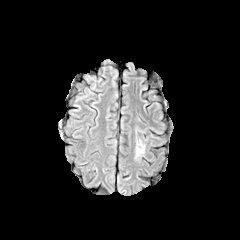
FLAIR MR.
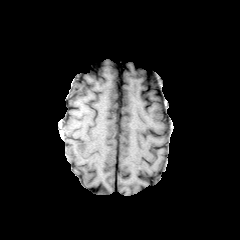
T1-weighted MR.
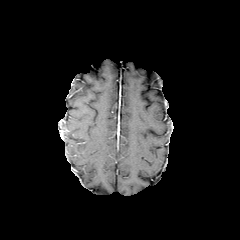
Post-contrast T1-weighted magnetic resonance.
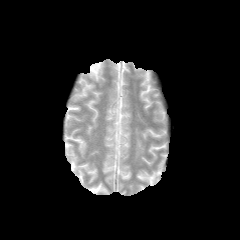
T2-weighted MR image of the same slice.
Brain; 240x240
The edema appears at left=136, top=140, right=144, bottom=155.